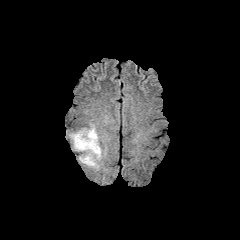
FLAIR MR.
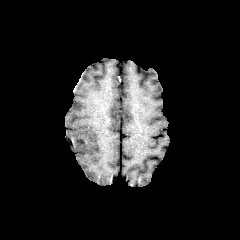
T1-weighted magnetic resonance.
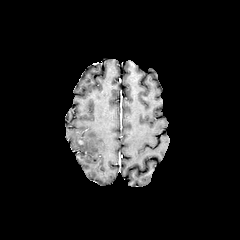
Post-contrast T1-weighted MR.
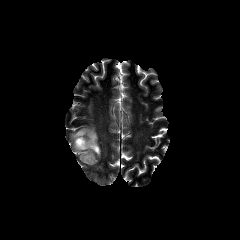
T2-weighted MRI.
Brain | 240x240 px
Edema: bounding box box=[70, 124, 102, 167].